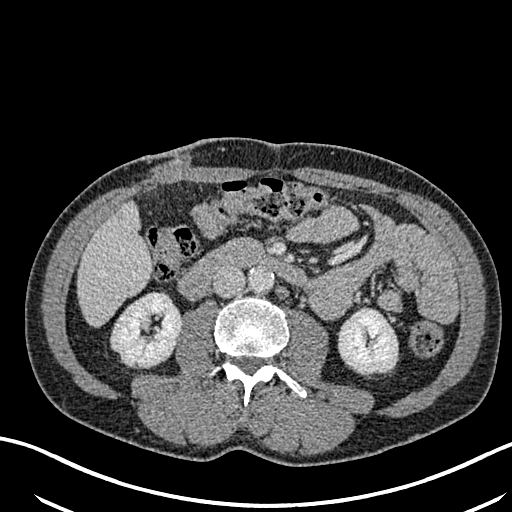
Computed tomography.

Annotated regions:
* kidney: [339,309,397,372], [111,293,180,366]
* hepatic lesion: [116,210,123,222]
* liver: [77,203,149,325]